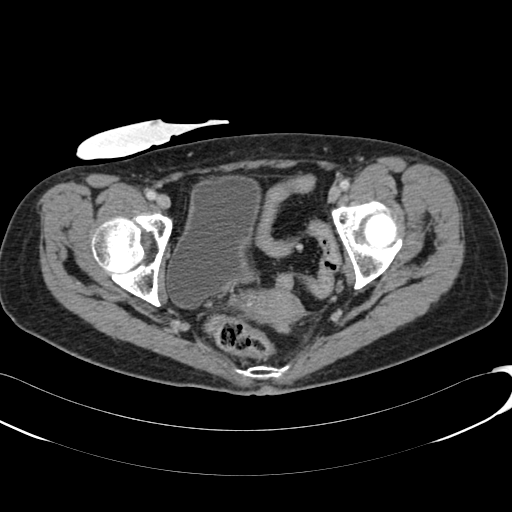
CT image
- urinary bladder: box=[165, 175, 264, 309]